240x240.
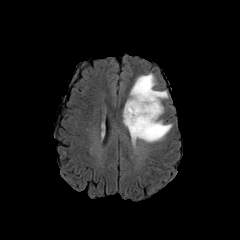
FLAIR magnetic resonance.
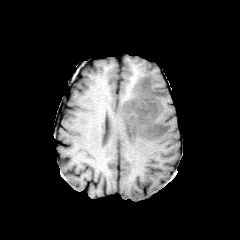
Same slice, T1-weighted MR image.
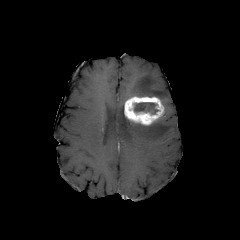
Post-contrast T1-weighted MR image of the same slice.
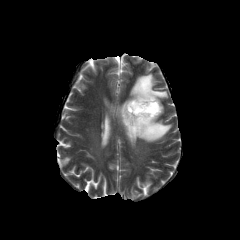
T2-weighted MRI of the same slice.
edema:
  - bbox(130, 73, 168, 99)
  - bbox(122, 110, 172, 145)
enhancing_tumor:
  - bbox(124, 95, 164, 126)
non-enhancing_tumor_core:
  - bbox(134, 103, 157, 113)